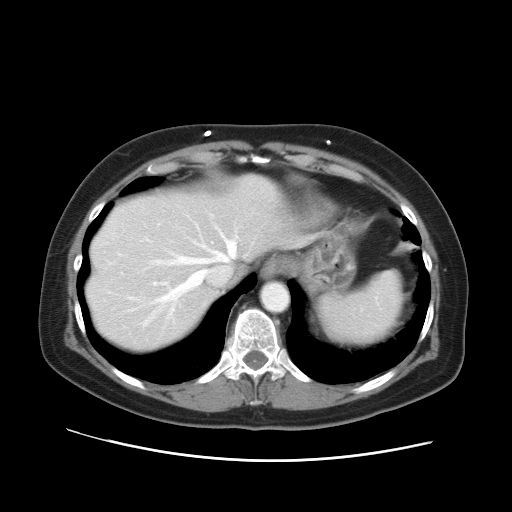
Abdomen. CT. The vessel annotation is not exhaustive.
{
  "hepatic_vessel": [
    {"x1": 142, "y1": 231, "x2": 236, "y2": 325},
    {"x1": 127, "y1": 296, "x2": 136, "y2": 299}
  ]
}